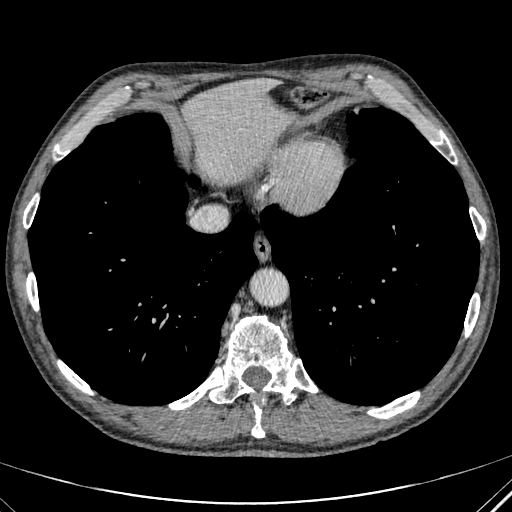 Abdomen | CT
{
  "liver": [
    "182,79,291,181"
  ]
}